Field of view 240 mm wide, 1.00 mm slice spacing, 240x240
FLAIR MRI.
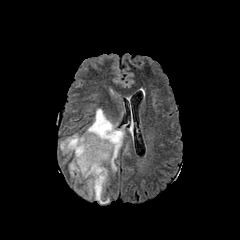
T1-weighted MR image.
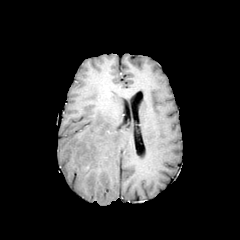
Post-contrast T1-weighted MRI.
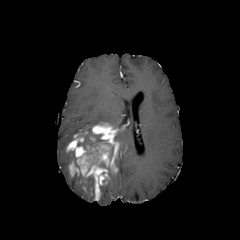
T2-weighted magnetic resonance.
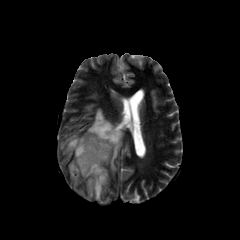
non-enhancing_tumor_core:
  - x1=69 y1=150 x2=79 y2=169
  - x1=99 y1=162 x2=110 y2=176
  - x1=77 y1=128 x2=105 y2=149
edema:
  - x1=58 y1=133 x2=77 y2=154
  - x1=88 y1=108 x2=118 y2=127
  - x1=99 y1=184 x2=109 y2=204
  - x1=86 y1=179 x2=94 y2=199
  - x1=117 y1=124 x2=127 y2=148
  - x1=128 y1=117 x2=133 y2=141
enhancing_tumor:
  - x1=66 y1=122 x2=120 y2=200